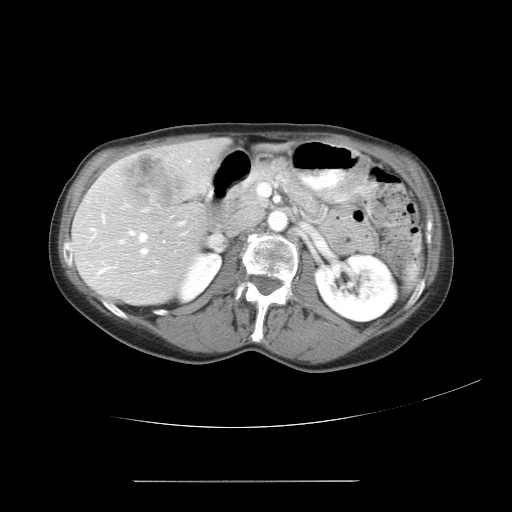
Computed tomography. Liver.

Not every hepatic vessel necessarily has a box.
liver tumor: (120,151,186,213) | hepatic vessel: (97,268,105,273), (151,269,154,272), (186,160,188,162), (138,233,146,240), (120,239,123,243), (128,231,132,234), (178,221,182,224), (90,228,95,238), (101,215,104,222), (140,248,146,253)